Abdomen, CT, Field of view 469x469 mm
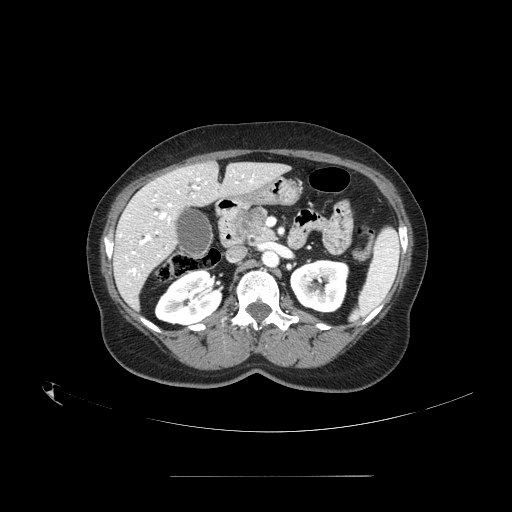

Pancreatic tumor: bounding box box=[238, 209, 264, 238].
Pancreas: bounding box box=[235, 207, 276, 241].